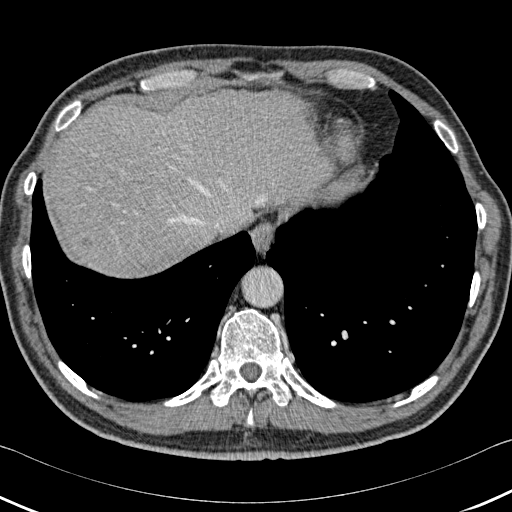
Liver, CT scan slice, 512x512

lung:
  - 30,89,477,404
hepatic_lesion:
  - 81,238,92,247
liver:
  - 336,181,343,195
  - 43,89,336,277
bone:
  - 476,203,486,228
  - 434,120,457,152
  - 55,101,80,130
  - 58,361,98,398
  - 22,245,30,277
  - 247,409,253,424
  - 164,309,336,407
  - 393,376,437,407
  - 24,172,35,194
  - 469,272,480,306